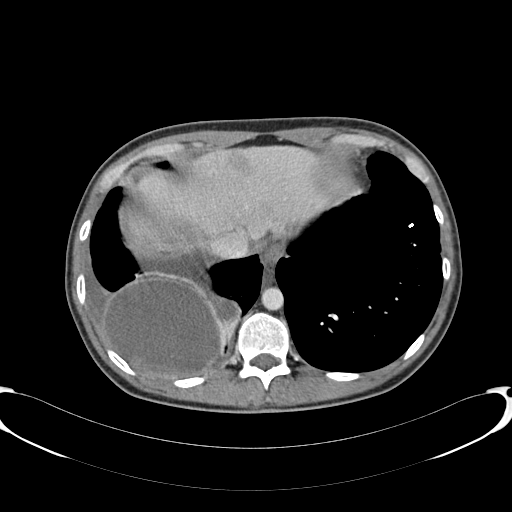
CT image
Liver at (x1=138, y1=147, x2=333, y2=240).
Liver lesion at (x1=229, y1=150, x2=250, y2=174).